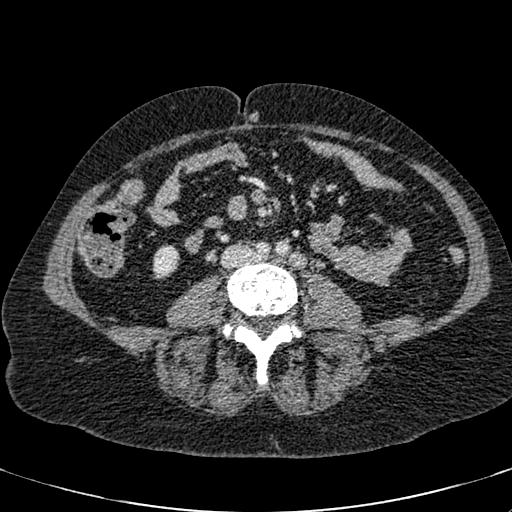

512x512 px | CT image
Segmented structures:
* kidney: bbox(153, 246, 178, 277)